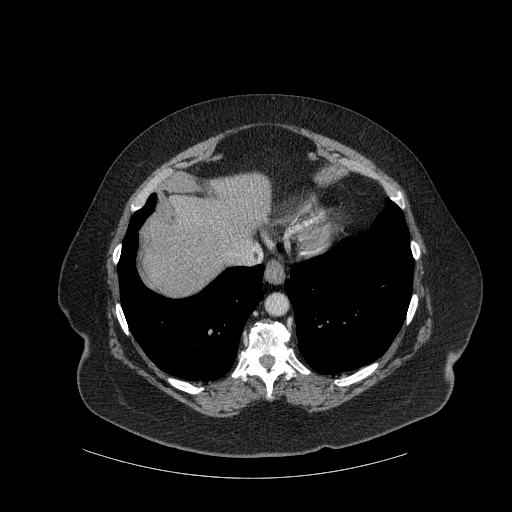
CT slice | Liver
Liver — (x1=142, y1=173, x2=271, y2=297).
Lung — (x1=285, y1=198, x2=413, y2=374), (x1=118, y1=193, x2=263, y2=379).
Bone — (x1=407, y1=295, x2=417, y2=323), (x1=232, y1=322, x2=309, y2=396), (x1=116, y1=304, x2=128, y2=334), (x1=335, y1=364, x2=377, y2=385), (x1=411, y1=241, x2=419, y2=258), (x1=169, y1=379, x2=203, y2=393), (x1=391, y1=192, x2=402, y2=204), (x1=113, y1=244, x2=120, y2=262).